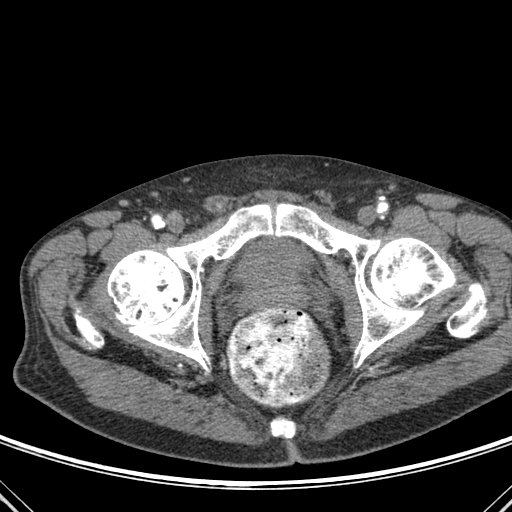

CT slice
Segmented structures:
- bone: bbox(107, 204, 486, 370); bbox(271, 419, 295, 437); bbox(75, 309, 103, 347)